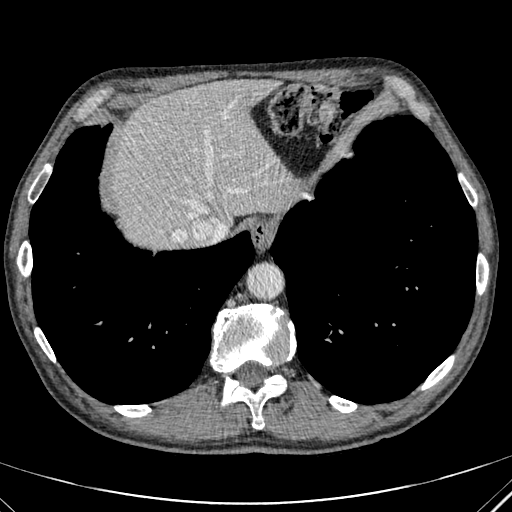

CT image
Liver at (112,79,294,247).